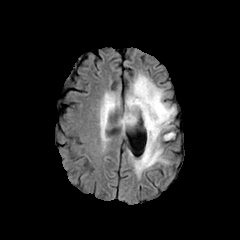
FLAIR MRI.
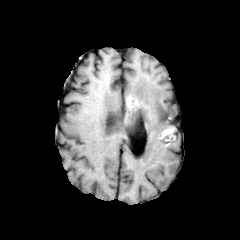
T1-weighted magnetic resonance of the same slice.
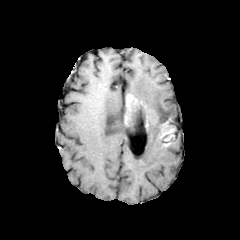
Post-contrast T1-weighted MR image of the same slice.
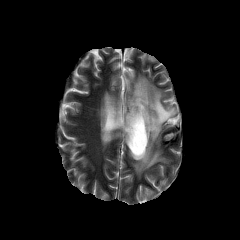
T2-weighted MRI.
Head
{"edema": ["x1=132 y1=122 x2=167 y2=177", "x1=99 y1=95 x2=126 y2=139", "x1=126 y1=73 x2=176 y2=135"], "enhancing_tumor": ["x1=124 y1=95 x2=141 y2=124"], "non-enhancing_tumor_core": ["x1=159 y1=107 x2=170 y2=118", "x1=159 y1=128 x2=172 y2=140", "x1=125 y1=98 x2=159 y2=128"]}